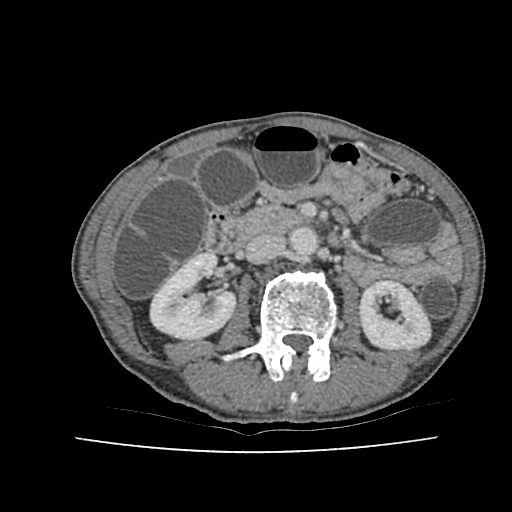

Computed tomography
2 kidney regions appear at (x1=151, y1=253, x2=235, y2=338), (x1=360, y1=281, x2=429, y2=348).